CT image, Slice 92/152, Field of view 432x432 mm, Liver 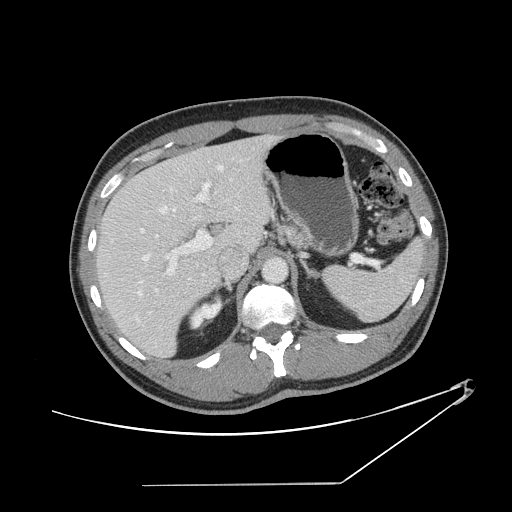

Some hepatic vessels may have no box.
Largest 15 of 17 hepatic vessel regions: left=138, top=291, right=141, bottom=294; left=143, top=254, right=149, bottom=260; left=235, top=206, right=238, bottom=209; left=141, top=229, right=144, bottom=231; left=195, top=181, right=210, bottom=201; left=135, top=313, right=138, bottom=321; left=111, top=240, right=113, bottom=241; left=195, top=216, right=199, bottom=218; left=166, top=230, right=211, bottom=275; left=138, top=281, right=141, bottom=282; left=173, top=208, right=175, bottom=211; left=170, top=188, right=171, bottom=191; left=218, top=166, right=222, bottom=170; left=155, top=289, right=157, bottom=290; left=160, top=206, right=166, bottom=212.